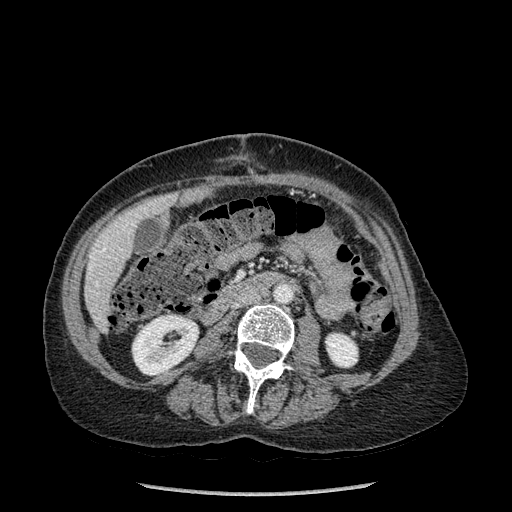

CT slice. Liver.
The bone appears at (left=230, top=303, right=294, bottom=413). The liver is located at (left=85, top=194, right=174, bottom=333). 2 kidney regions are located at (left=132, top=315, right=198, bottom=374), (left=326, top=334, right=357, bottom=366).